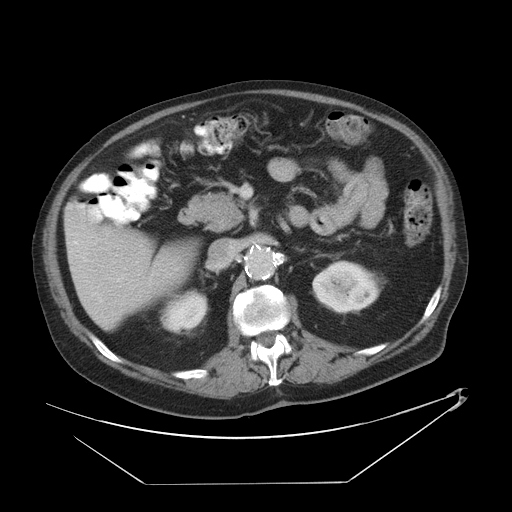 512x512 px; Computed tomography
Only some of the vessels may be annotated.
Hepatic vessel: [69,250,72,262], [95,216,100,219], [67,233,71,234], [89,233,100,243], [81,224,84,228], [72,241,78,243].